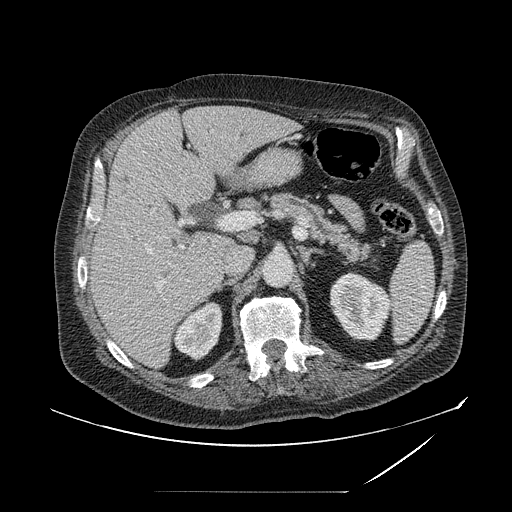
CT slice.

Pancreas: <box>264,191,375,263</box>.